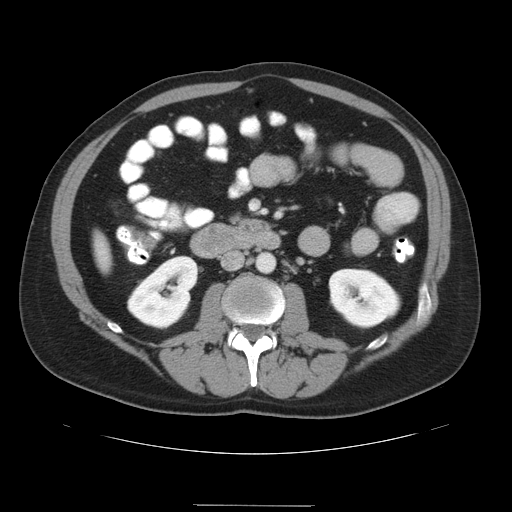
CT image. 512x512. Liver.

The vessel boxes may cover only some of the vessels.
The hepatic vessel is located at box(101, 250, 103, 255).